MR 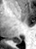

posterior hippocampus: [13,38,21,43]